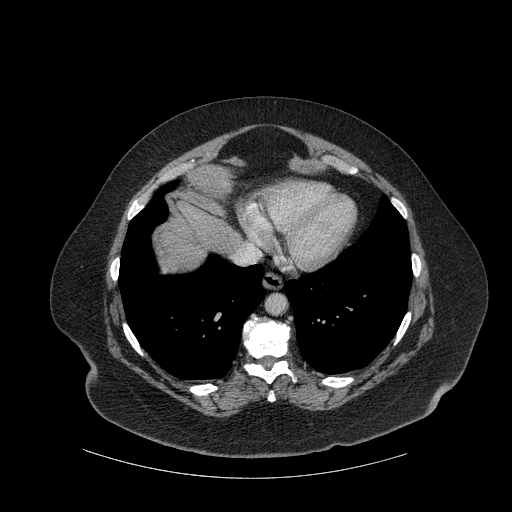
CT image. 512x512 px. Liver at rect(158, 203, 240, 273).
Lung at rect(285, 195, 411, 373); rect(118, 180, 263, 378).
Bone at rect(128, 201, 143, 219); rect(268, 391, 274, 401); rect(123, 324, 142, 355); rect(110, 258, 119, 280); rect(322, 377, 352, 387); rect(190, 384, 216, 395); rect(245, 361, 295, 383); rect(392, 198, 406, 217); rect(412, 254, 420, 276); rect(244, 318, 289, 358); rect(394, 312, 410, 344).